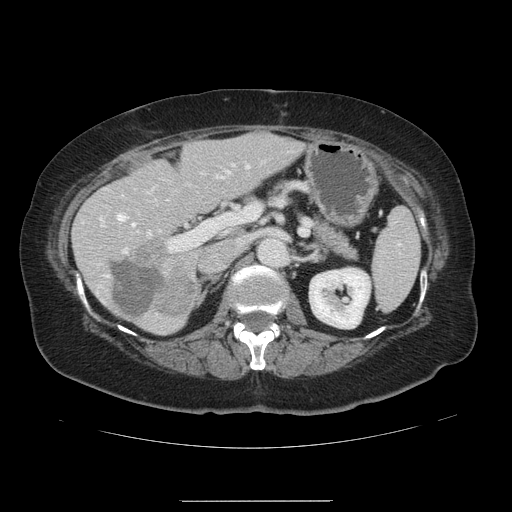 512x512 px | CT
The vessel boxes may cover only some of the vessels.
Hepatic vessel = bbox=[231, 163, 233, 165]; bbox=[222, 203, 224, 205]; bbox=[131, 223, 134, 225]; bbox=[147, 191, 149, 192]; bbox=[201, 171, 204, 173]; bbox=[147, 231, 150, 236]; bbox=[225, 170, 228, 173]; bbox=[168, 204, 242, 251]; bbox=[215, 174, 221, 177]; bbox=[123, 248, 127, 252]; bbox=[99, 216, 103, 225]; bbox=[245, 164, 248, 167]; bbox=[116, 214, 124, 219].
Liver tumor = bbox=[111, 242, 194, 316].